FLAIR MR.
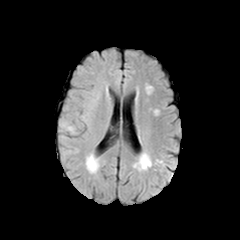
T1-weighted MR.
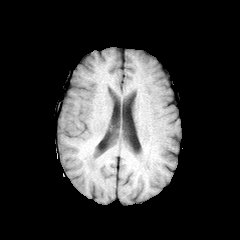
Post-contrast T1-weighted magnetic resonance.
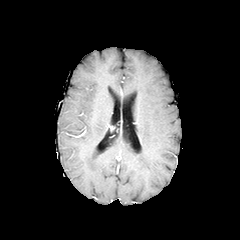
T2-weighted MR image.
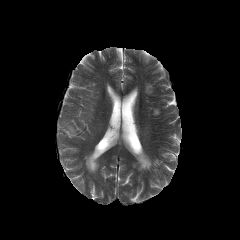
Image size 240x240.
Edema at x1=60, y1=122, x2=76, y2=133.